FLAIR magnetic resonance.
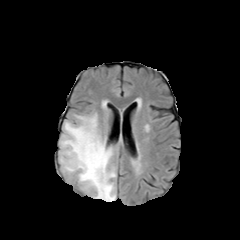
T1-weighted MR image.
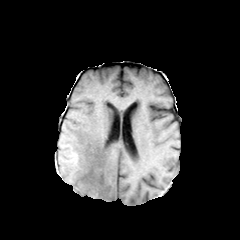
Post-contrast T1-weighted magnetic resonance.
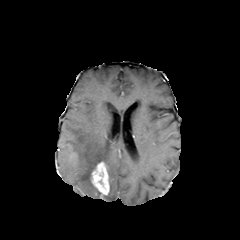
T2-weighted MR image.
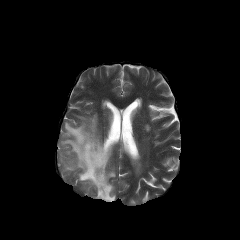
240x240 px.
Enhancing tumor: left=91, top=161, right=109, bottom=197.
Edema: left=59, top=113, right=116, bottom=201.